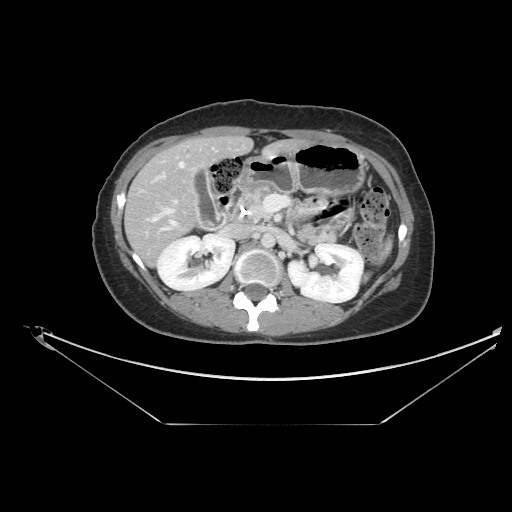 CT image

{"pancreas": ["302 229 334 242", "247 188 268 220"]}